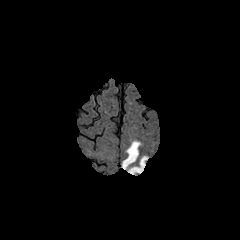
FLAIR MRI.
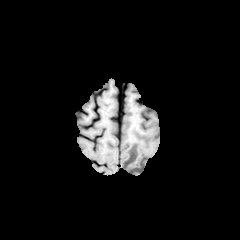
T1-weighted magnetic resonance of the same slice.
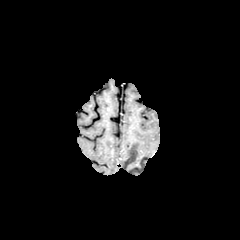
Post-contrast T1-weighted MR image.
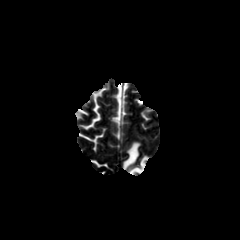
T2-weighted MR of the same slice.
2 edema regions are located at (122,141,140,169), (128,155,148,174).